CT. Field of view 400x400 mm. 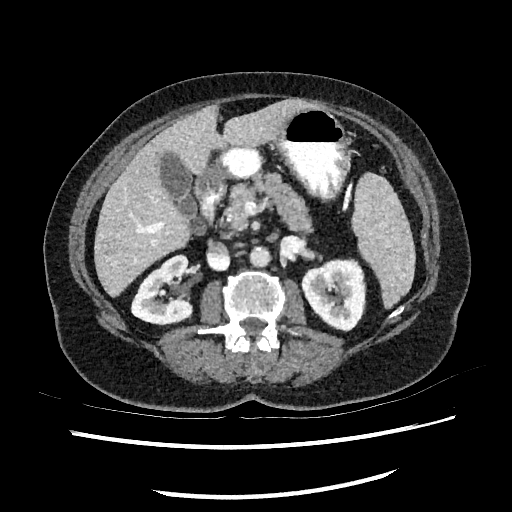

Kidney — (x1=302, y1=261, x2=364, y2=329), (x1=132, y1=256, x2=190, y2=323).
Focal liver lesion — (x1=101, y1=241, x2=114, y2=254).
Liver — (x1=95, y1=98, x2=308, y2=297).